Brain | Field of view 240 mm wide, 1.00 mm slice spacing
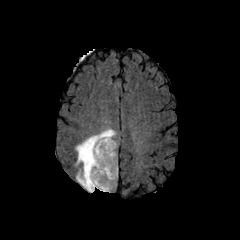
FLAIR MRI.
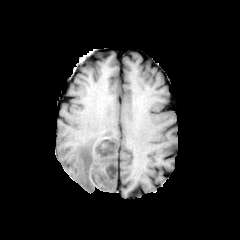
T1-weighted MRI of the same slice.
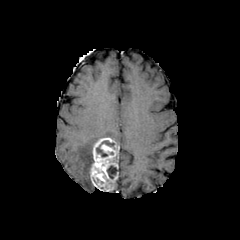
Same slice, post-contrast T1-weighted MR image.
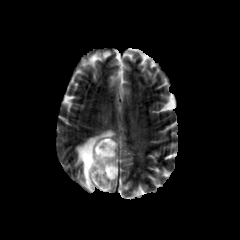
T2-weighted MR of the same slice.
edema:
  - 75, 128, 115, 192
enhancing_tumor:
  - 89, 137, 117, 191
non-enhancing_tumor_core:
  - 107, 166, 117, 178